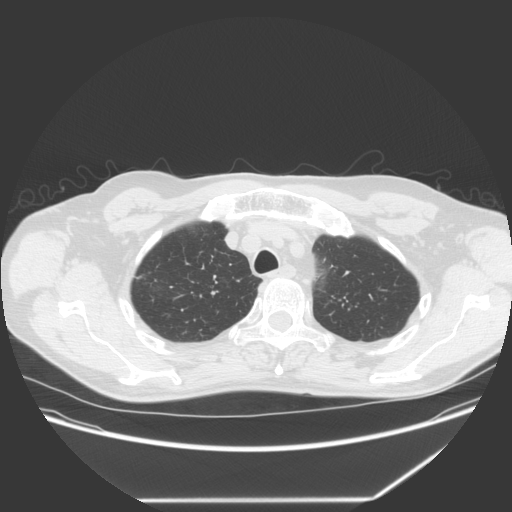

CT; 512x512; Chest

Findings:
• lung tumor: [141, 270, 151, 284]